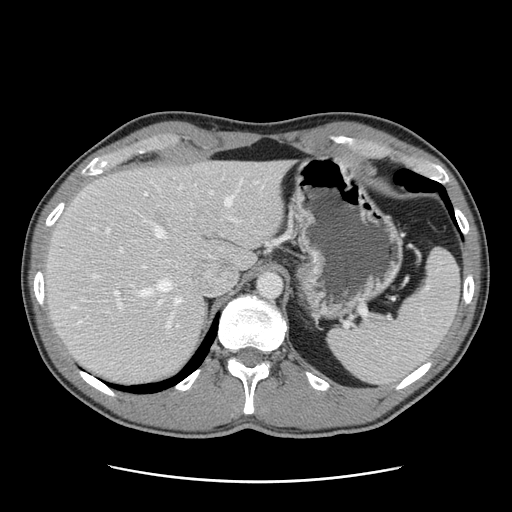

Liver. CT slice.
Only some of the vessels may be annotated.
Most prominent 15 of 20 hepatic vessel regions = 154,226,163,237; 224,194,234,205; 155,279,171,291; 143,221,152,224; 92,274,97,277; 158,300,162,303; 166,315,171,327; 114,291,118,298; 118,300,121,308; 139,289,151,295; 71,306,75,307; 174,297,180,304; 230,218,236,221; 120,248,122,251; 106,229,109,232.